Abdomen. CT scan slice. Slice 77 of 151.
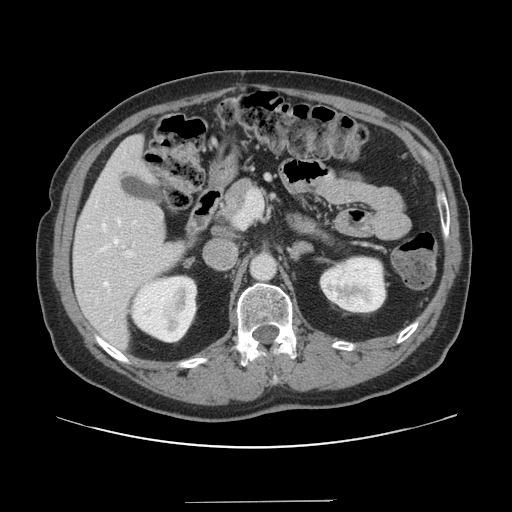 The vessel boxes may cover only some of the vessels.
{"hepatic_vessel": ["236,192,262,226", "102,223,105,230", "117,218,120,224", "103,281,108,286", "113,238,118,244", "123,246,134,257"]}